Slice index 37; CT image

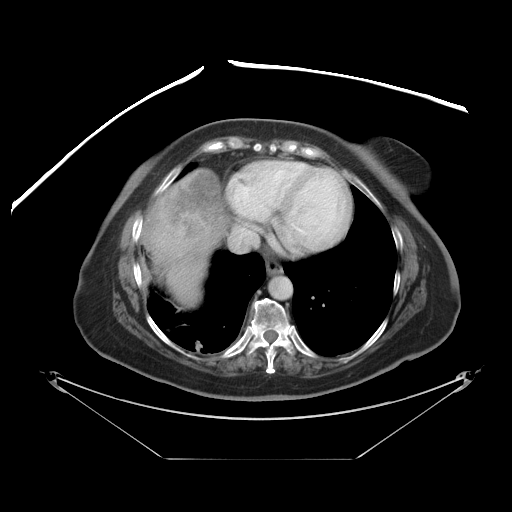

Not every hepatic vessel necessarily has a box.
<segmentation>
  <liver_tumor>168,174,223,238</liver_tumor>
  <hepatic_vessel>230,225,258,251</hepatic_vessel>
</segmentation>